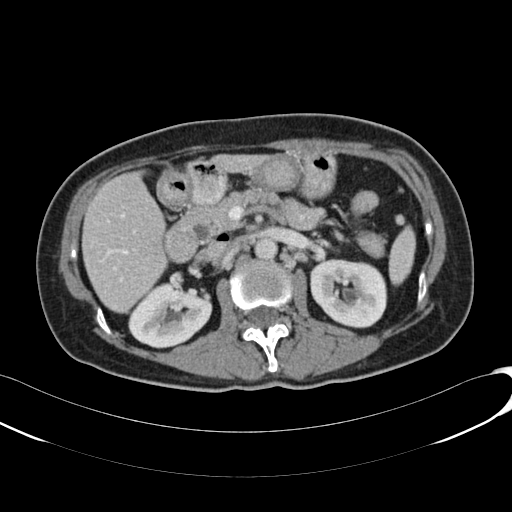

Image size 512x512, Computed tomography

Kidney = bbox(130, 283, 210, 346); bbox(311, 260, 385, 326).
Liver = bbox(83, 173, 166, 311); bbox(212, 155, 265, 170).